Abdomen | Image size 512x512 | CT 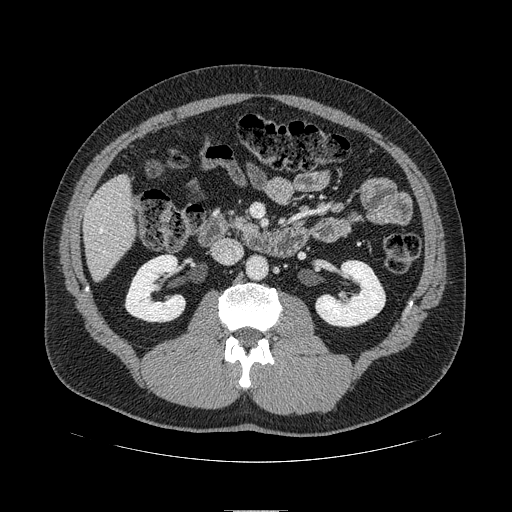
Pancreas: bounding box (234, 218, 253, 232).